Abdomen. Slice index 462. Image size 512x512. Computed tomography.
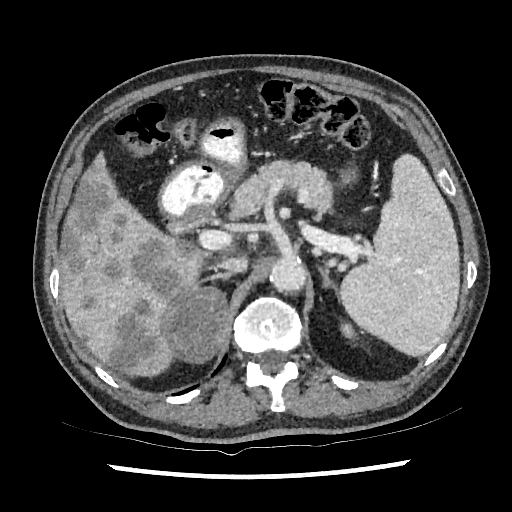

Segmented structures:
• focal liver lesion: (81, 296, 96, 310), (80, 333, 89, 343), (110, 214, 127, 244), (61, 167, 112, 275), (174, 240, 197, 258), (130, 237, 183, 299), (108, 299, 160, 369), (102, 258, 126, 282)
• liver: (61, 154, 238, 374)